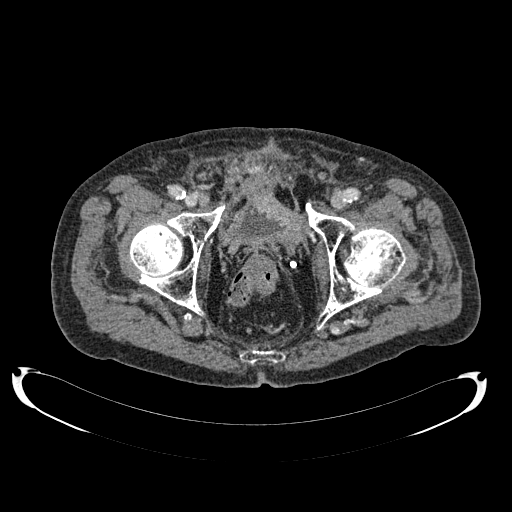

Lower abdomen, Computed tomography
Urinary bladder at l=239, t=212, r=282, b=237.